FLAIR MR.
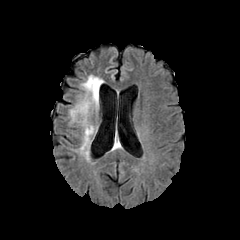
T1-weighted magnetic resonance.
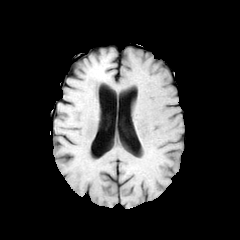
Post-contrast T1-weighted magnetic resonance.
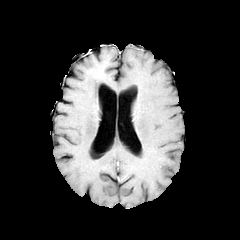
T2-weighted MR.
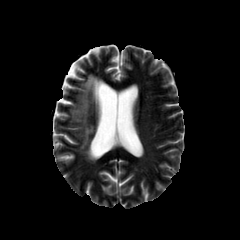
edema:
  - (x1=70, y1=74, x2=103, y2=159)